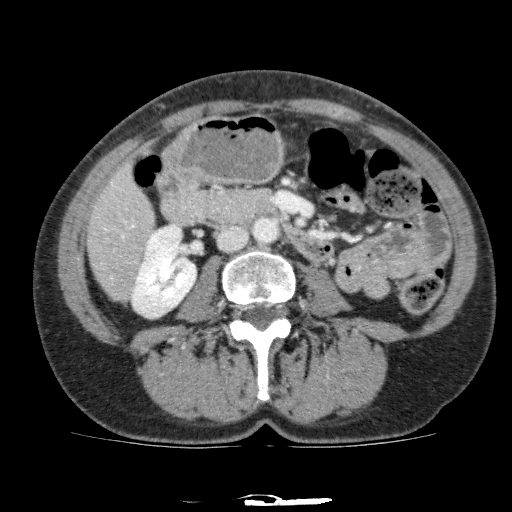 CT image | Abdomen
The liver is located at box=[86, 161, 155, 303]. The kidney appears at box=[132, 224, 195, 316].